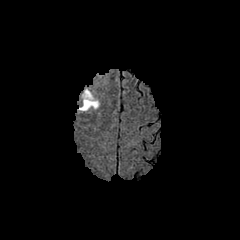
FLAIR MRI.
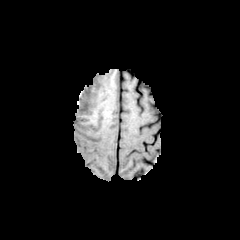
T1-weighted MRI.
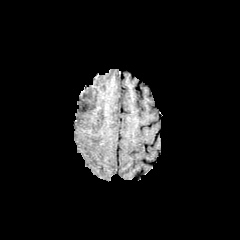
Same slice, post-contrast T1-weighted MRI.
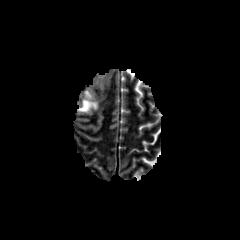
T2-weighted MR image.
240x240 px, Head
edema:
  - 79 89 99 113